CT scan slice

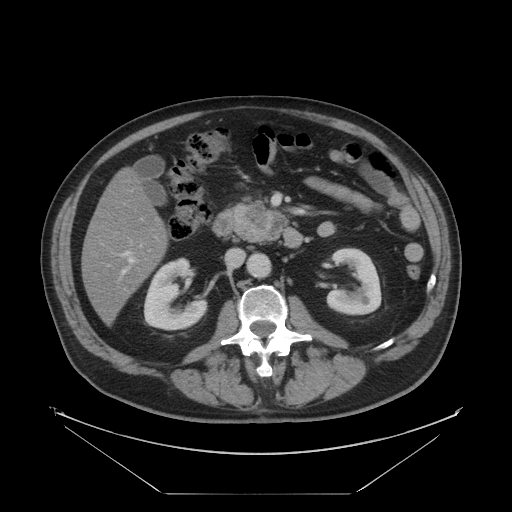
Findings:
* pancreatic tumor: (x1=247, y1=210, x2=268, y2=229)
* pancreas: (x1=234, y1=202, x2=288, y2=243)